FLAIR magnetic resonance.
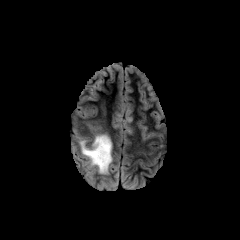
T1-weighted magnetic resonance.
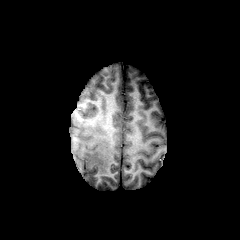
Post-contrast T1-weighted MRI.
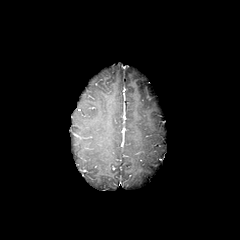
T2-weighted magnetic resonance.
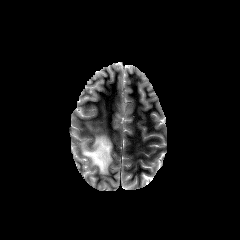
Brain | 240x240
Edema: bounding box [80,134,112,174].